CT image 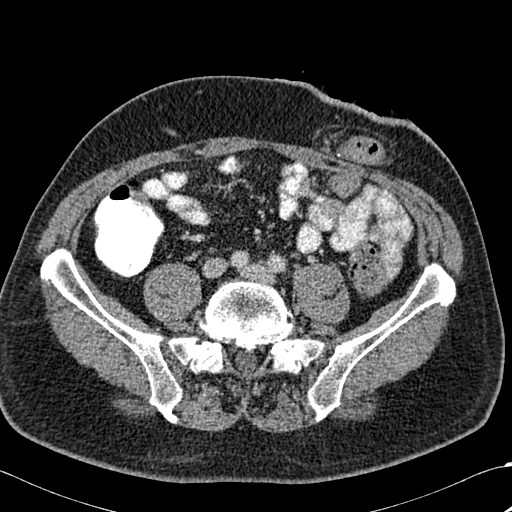

3 bone regions are located at 41 249 181 422, 168 281 324 372, 308 263 455 420.